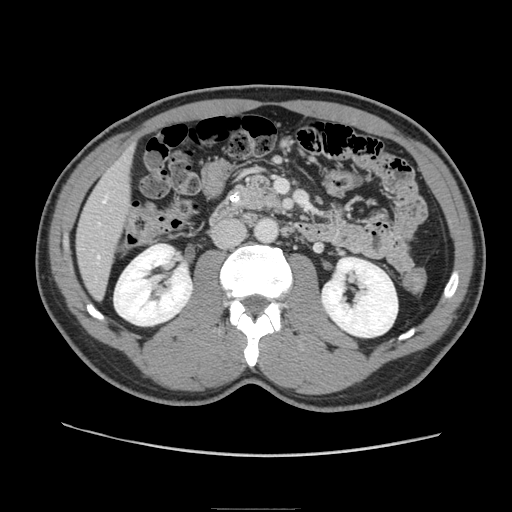
CT scan slice
pancreas:
  - (left=231, top=173, right=282, bottom=211)